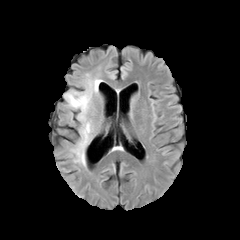
FLAIR MR.
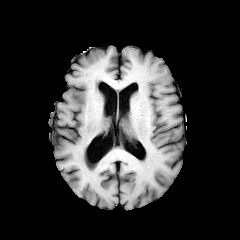
T1-weighted magnetic resonance.
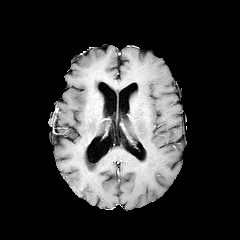
Post-contrast T1-weighted magnetic resonance.
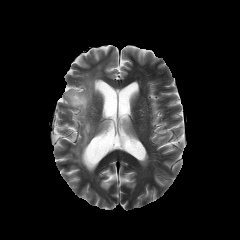
T2-weighted magnetic resonance.
<segmentation>
  <edema>box(65, 72, 104, 166)</edema>
</segmentation>